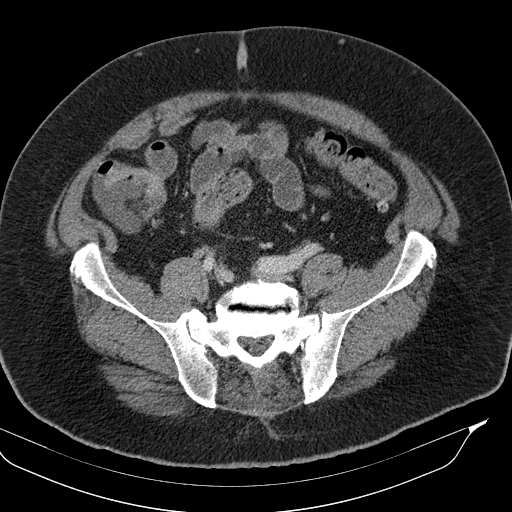
512x512 px; CT slice

{
  "colon_tumor": [
    "bbox=[105, 164, 166, 206]"
  ]
}